Field of view 240 mm wide, 1.00 mm slice spacing; Brain
FLAIR MRI.
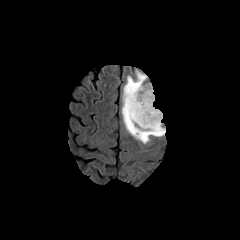
T1-weighted MR image.
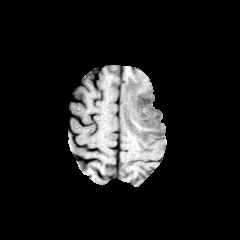
Post-contrast T1-weighted MR.
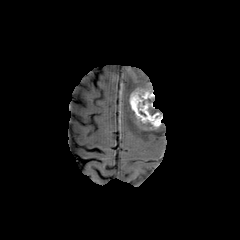
T2-weighted MR.
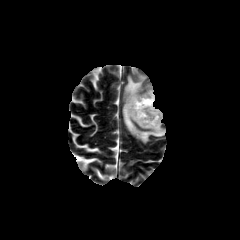
Enhancing tumor: bounding box x1=129, y1=83, x2=162, y2=131.
Edema: bounding box x1=121, y1=69, x2=165, y2=144.